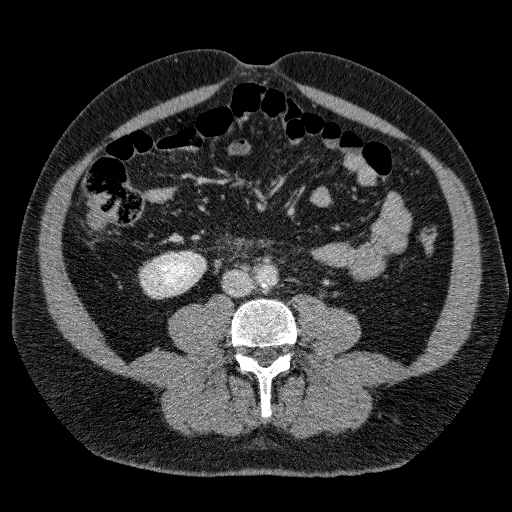 CT slice. 512x512. Abdomen.

Annotated regions:
- kidney: region(141, 252, 205, 296)